Slice index 32; CT; Image width 470 mm
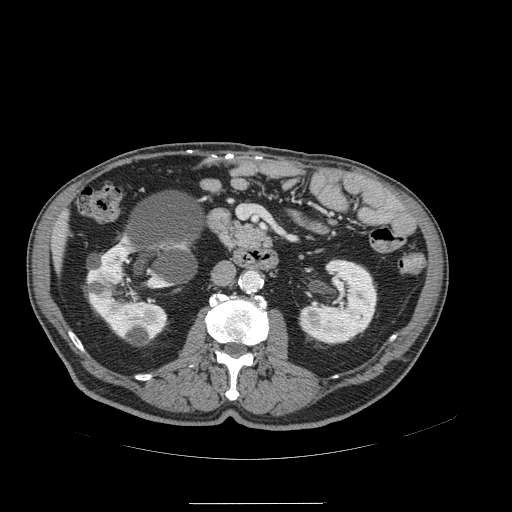
Pancreas: bounding box bbox(230, 218, 278, 250).